Slice 50 of 89 | CT

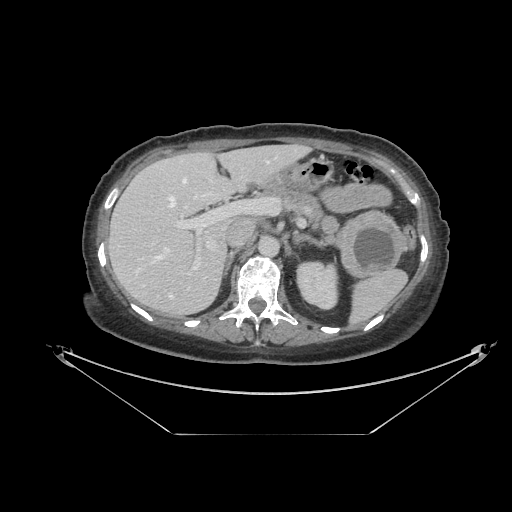 Findings:
- pancreas: <box>260,187,350,252</box>
- pancreatic tumor: <box>341,210,404,277</box>